FLAIR MRI.
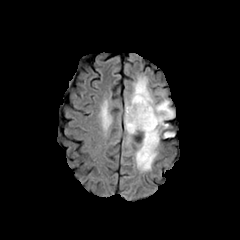
T1-weighted MR.
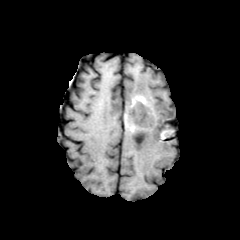
Post-contrast T1-weighted MRI.
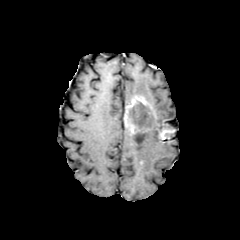
T2-weighted MR.
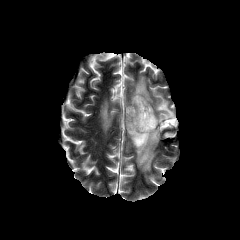
Image size 240x240
enhancing_tumor:
  - bbox=[125, 96, 146, 133]
edema:
  - bbox=[124, 75, 174, 172]
  - bbox=[102, 106, 110, 127]
  - bbox=[165, 126, 173, 137]
non-enhancing_tumor_core:
  - bbox=[139, 118, 153, 127]
  - bbox=[129, 100, 156, 132]
  - bbox=[159, 116, 169, 138]